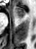
Hippocampus, MRI

Annotated regions:
- anterior hippocampus: 15,7,26,17